FLAIR MR image.
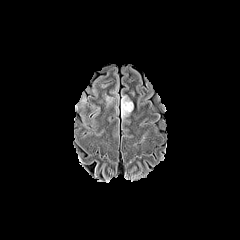
T1-weighted magnetic resonance.
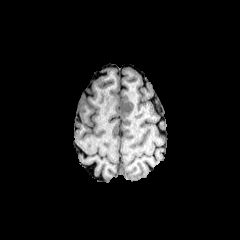
Post-contrast T1-weighted magnetic resonance.
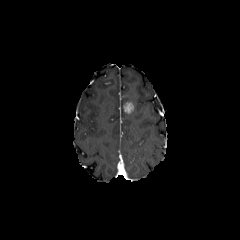
T2-weighted MRI.
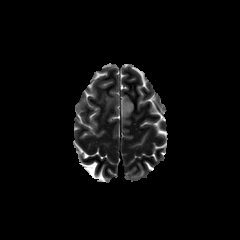
{"enhancing_tumor": ["(123,101,134,114)"], "edema": ["(105,94,113,106)", "(121,96,130,117)"]}